Head
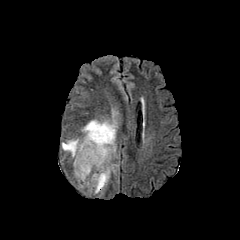
FLAIR MR image.
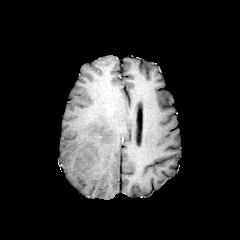
T1-weighted MR image.
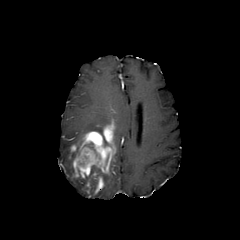
Same slice, post-contrast T1-weighted magnetic resonance.
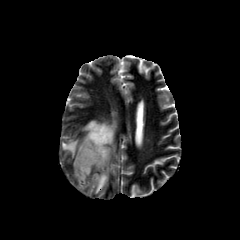
T2-weighted magnetic resonance.
Segmented structures:
* edema: [112, 118, 117, 148], [81, 119, 111, 133], [61, 138, 82, 158], [99, 174, 110, 193]
* enhancing tumor: [95, 177, 103, 193], [73, 122, 115, 177]
* non-enhancing tumor core: [76, 165, 105, 188], [83, 142, 95, 151]